CT scan slice
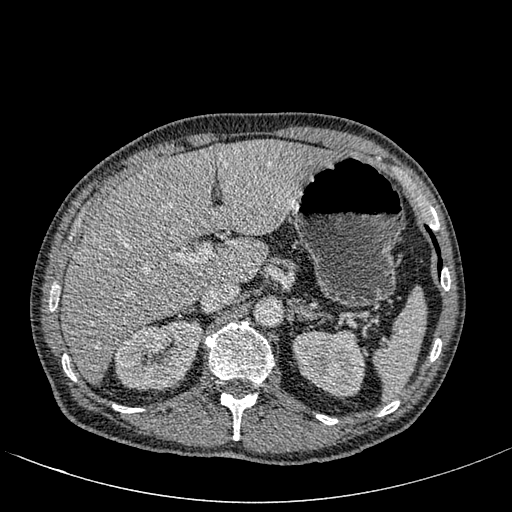
Segmented structures:
- liver: l=61, t=138, r=340, b=383
- kidney: l=293, t=331, r=364, b=395; l=115, t=321, r=202, b=389
- liver lesion: l=153, t=165, r=170, b=180; l=216, t=144, r=224, b=151; l=88, t=246, r=99, b=260